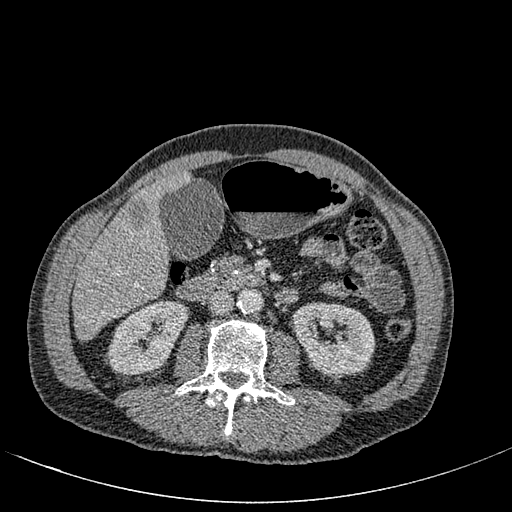

CT slice
The hepatic lesion is located at 126 198 150 229. The liver lies within 73 171 192 340. 2 kidney regions are bounded by 108 301 187 374, 293 299 374 375.